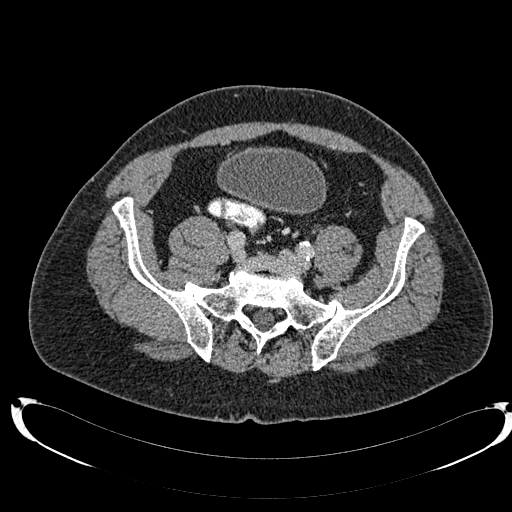
CT scan slice, Lower abdomen
urinary_bladder:
  - (x1=221, y1=149, x2=326, y2=211)